512x512 px. CT scan slice. 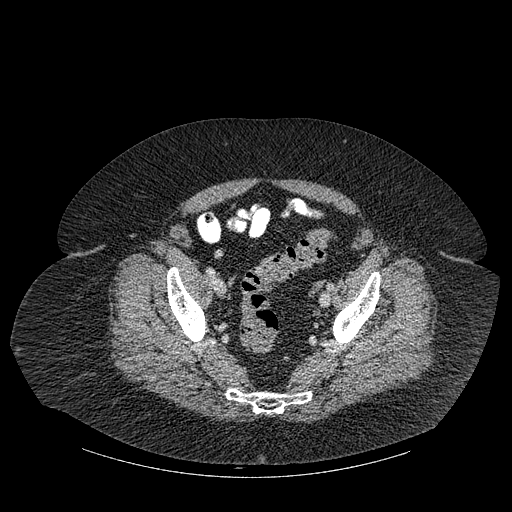
<segmentation>
  <bone>333:272:380:346, 167:267:205:341, 225:388:311:413</bone>
</segmentation>